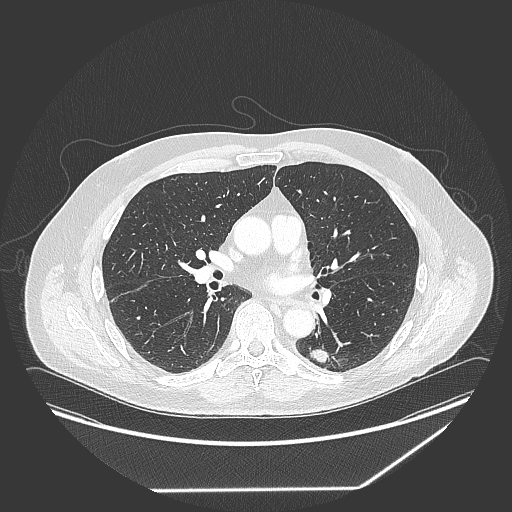
CT scan slice, Lung

- lung tumor: box(309, 349, 330, 362)